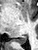 MR; 38x50
Posterior hippocampus: x1=13, y1=35, x2=26, y2=44.